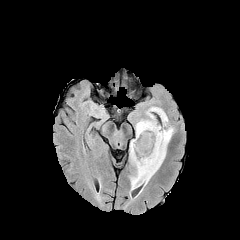
FLAIR MR.
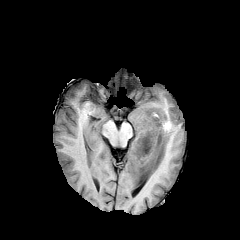
T1-weighted MR image of the same slice.
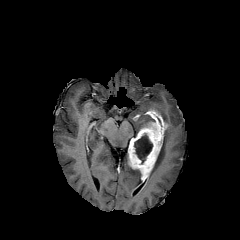
Post-contrast T1-weighted MRI of the same slice.
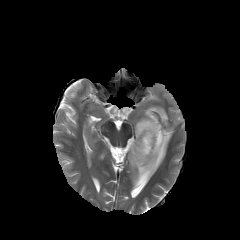
T2-weighted MR.
Enhancing tumor: (128,110,166,180).
Edema: (134,116,147,135), (142,125,174,188), (129,169,143,188), (146,106,168,124).
Non-enhancing tumor core: (138,114,155,132), (134,133,153,164).